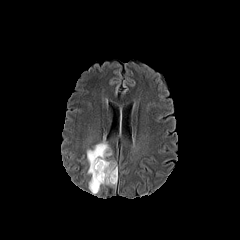
FLAIR MRI.
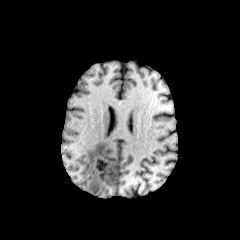
T1-weighted MR image.
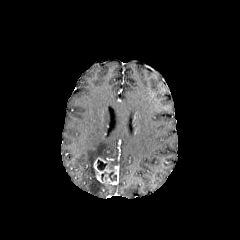
Post-contrast T1-weighted magnetic resonance.
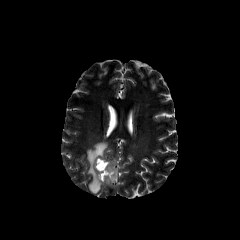
Same slice, T2-weighted MR image.
The enhancing tumor is bounded by bbox=[93, 158, 117, 184]. The edema is bounded by bbox=[86, 141, 111, 192]. 3 non-enhancing tumor core regions are bounded by bbox=[97, 160, 108, 170]; bbox=[103, 157, 116, 169]; bbox=[101, 171, 116, 181].